Computed tomography 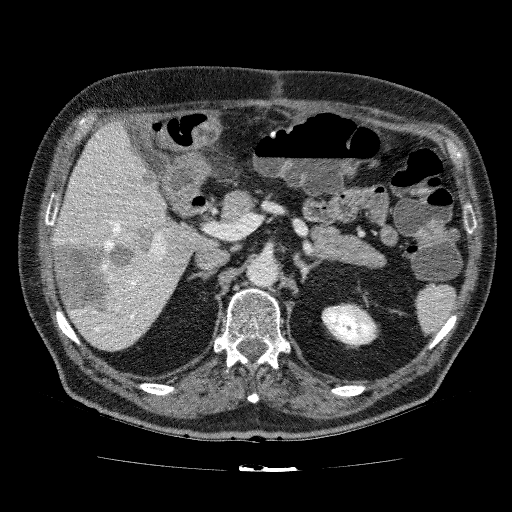

Kidney — rect(322, 304, 376, 345).
Liver — rect(50, 119, 219, 351).
Hepatic lesion — rect(51, 223, 157, 314); rect(138, 168, 156, 188).